FLAIR magnetic resonance.
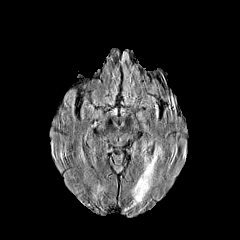
T1-weighted MRI.
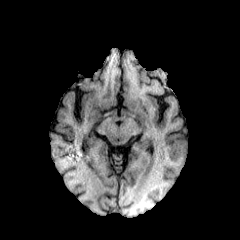
Post-contrast T1-weighted MR image.
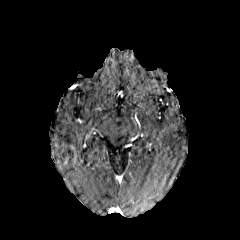
T2-weighted MR image.
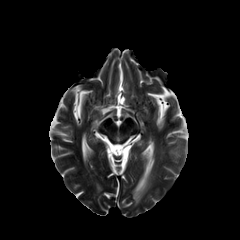
Head
Segmented structures:
* edema: 132,155,155,205